Slice 72/155; Head; 240x240 px
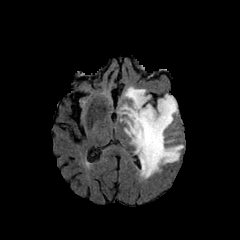
FLAIR MRI.
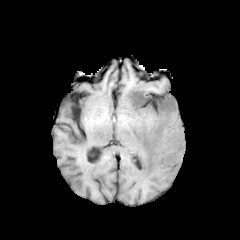
T1-weighted MRI.
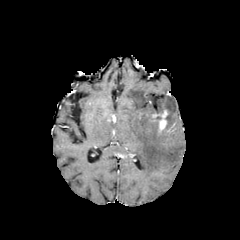
Post-contrast T1-weighted MR.
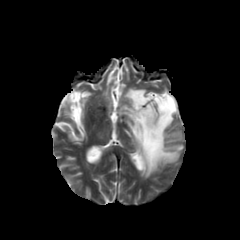
T2-weighted MR.
enhancing tumor: <bbox>152, 109, 167, 131</bbox> | edema: <bbox>116, 86, 183, 178</bbox>